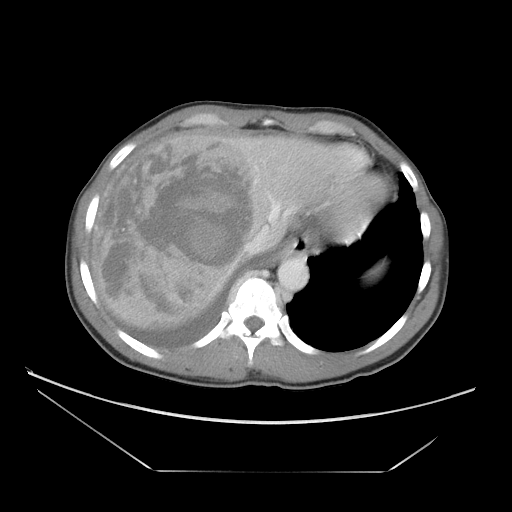

CT. 512x512. Abdomen.

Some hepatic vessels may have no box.
Findings:
* liver tumor: 91,136,263,327
* hepatic vessel: 283,206,295,220; 271,202,280,212; 245,250,251,253